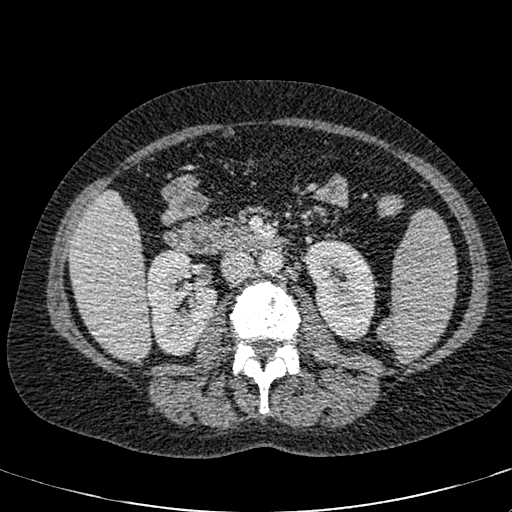

Computed tomography; Liver; 512x512 px
kidney: (146,248,216,355), (305,241,374,339) | liver: (69,193,148,359)